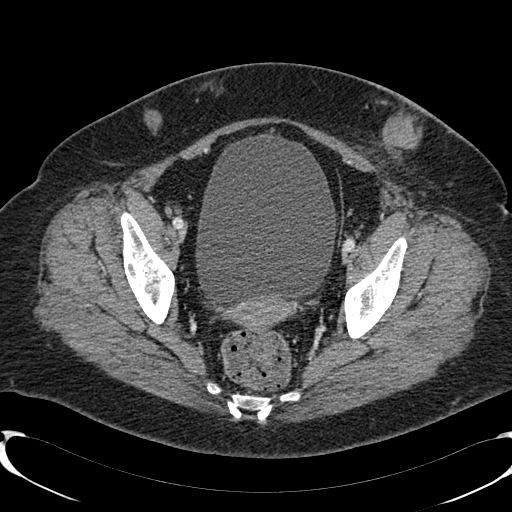
Pelvis, CT
Urinary bladder at <box>196,134,335,303</box>.